Field of view 429x429 mm, Computed tomography, Image size 512x512 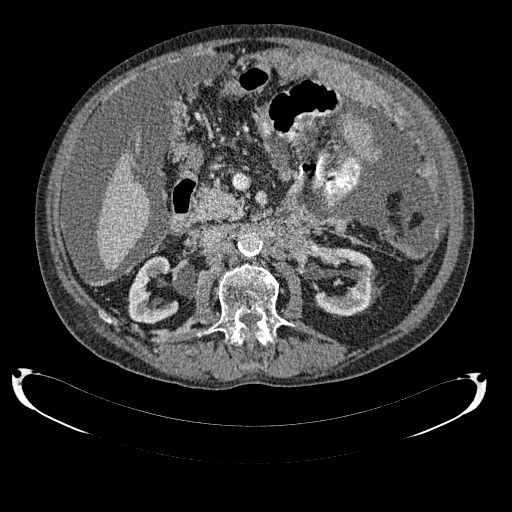

Annotated regions:
• kidney: {"x1": 316, "y1": 248, "x2": 372, "y2": 315}, {"x1": 129, "y1": 257, "x2": 177, "y2": 323}
• liver: {"x1": 97, "y1": 150, "x2": 150, "y2": 270}